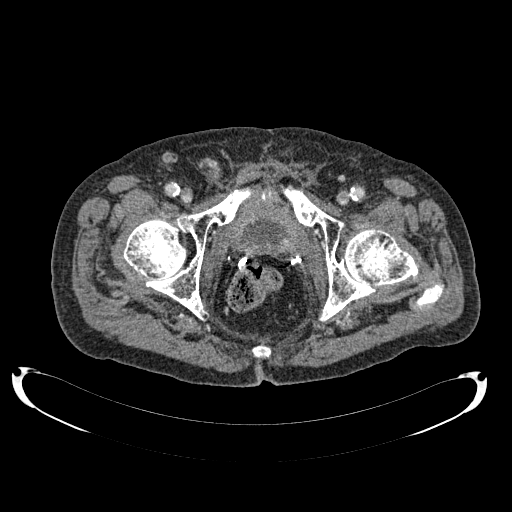 Pelvis. CT. 512x512.
Urinary bladder — region(243, 219, 285, 244).